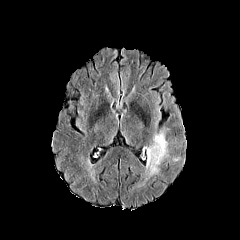
FLAIR magnetic resonance.
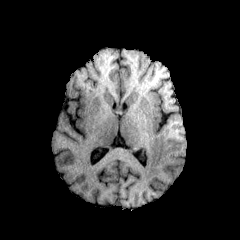
T1-weighted MR.
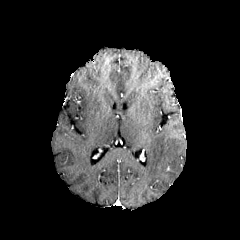
Post-contrast T1-weighted magnetic resonance of the same slice.
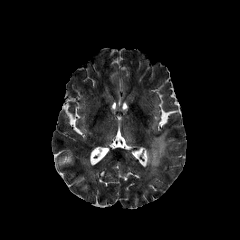
Same slice, T2-weighted MRI.
Image size 240x240, Brain
Edema: x1=146, y1=132, x2=167, y2=174.